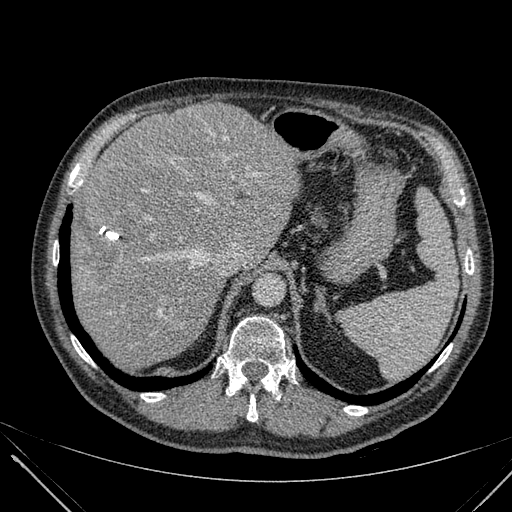
CT slice, Abdomen
Annotated regions:
* focal liver lesion: rect(117, 219, 130, 236); rect(97, 243, 117, 279)
* liver: rect(71, 103, 299, 368)